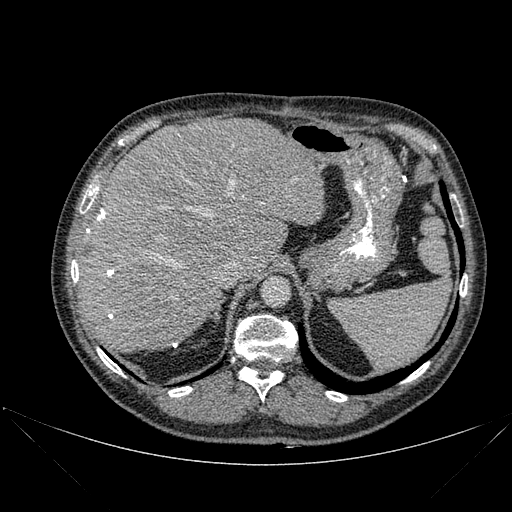

Image size 512x512 | CT slice

liver: rect(78, 118, 324, 353) | bone: rect(71, 260, 78, 282); rect(82, 184, 98, 208); rect(404, 362, 429, 382); rect(97, 348, 123, 375); rect(326, 391, 346, 401); rect(168, 386, 192, 396); rect(460, 276, 467, 296); rect(234, 315, 297, 361); rect(239, 367, 283, 401) | lung: rect(298, 306, 457, 394); rect(202, 366, 217, 376); rect(440, 181, 464, 272)